CT scan slice. 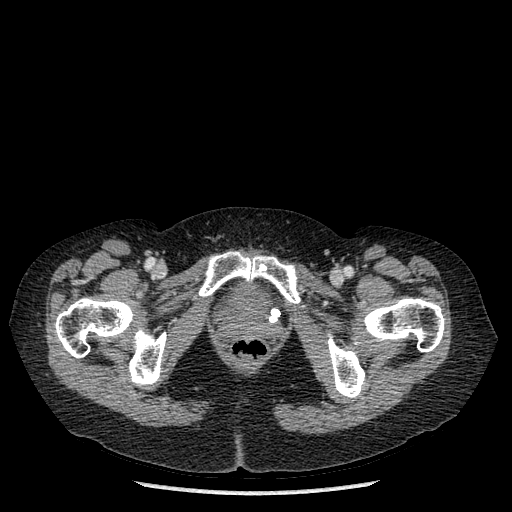
Annotated regions:
- bone: x1=327 y1=298 x2=444 y2=398, x1=54 y1=297 x2=166 y2=387, x1=198 y1=251 x2=300 y2=303